Slice 58 of 155, Head
FLAIR magnetic resonance.
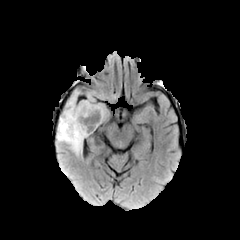
T1-weighted MR.
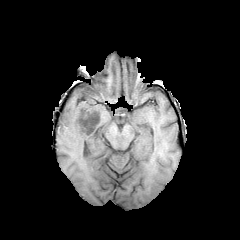
Post-contrast T1-weighted MR image.
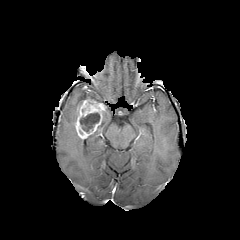
T2-weighted MRI.
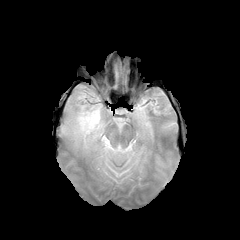
2 edema regions are bounded by (x1=102, y1=109, x2=109, y2=122), (x1=58, y1=91, x2=103, y2=155). 2 non-enhancing tumor core regions appear at (x1=80, y1=112, x2=101, y2=131), (x1=90, y1=124, x2=102, y2=135). The enhancing tumor is bounded by (x1=74, y1=100, x2=103, y2=138).